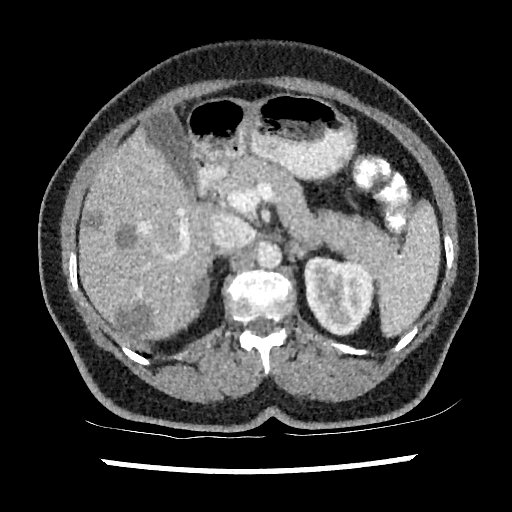
CT image, Liver

• hepatic lesion: l=115, t=305, r=153, b=339; l=82, t=213, r=101, b=230; l=116, t=225, r=134, b=246; l=194, t=279, r=206, b=306
• liver: l=79, t=128, r=211, b=340
• kidney: l=305, t=258, r=372, b=334